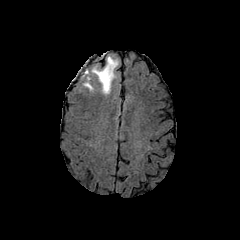
FLAIR magnetic resonance.
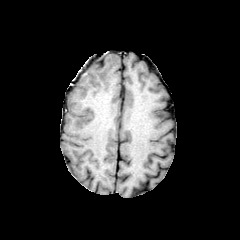
Same slice, T1-weighted MRI.
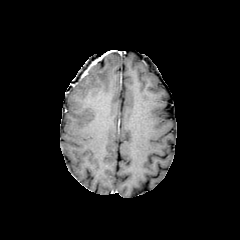
Post-contrast T1-weighted MR image.
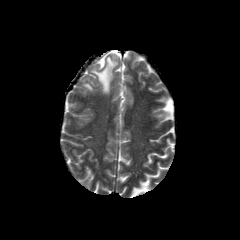
T2-weighted MR image of the same slice.
Brain
<segmentation>
  <edema>x1=82, y1=54, x2=119, y2=94</edema>
</segmentation>